FLAIR MR.
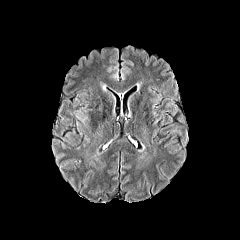
T1-weighted MRI.
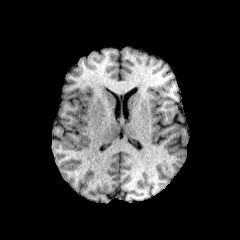
Post-contrast T1-weighted magnetic resonance.
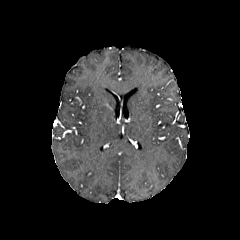
T2-weighted MR.
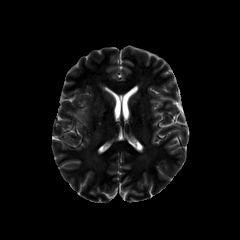
The edema lies within region(76, 113, 87, 123).